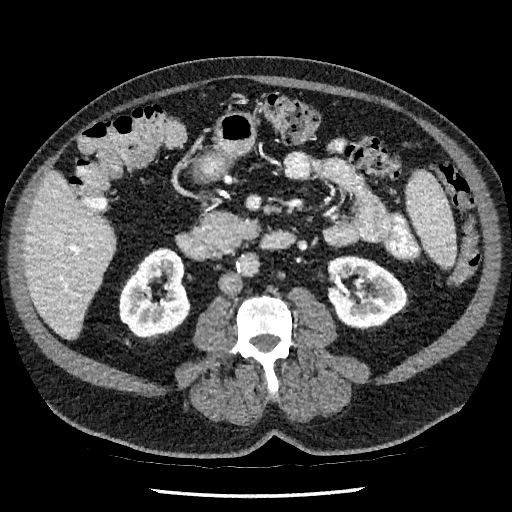 Image size 512x512. CT. 2 kidney regions are located at [120,250,189,336], [329,257,405,327]. The liver appears at [24,170,114,338].